Brain
FLAIR MRI.
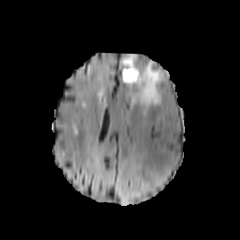
T1-weighted MR.
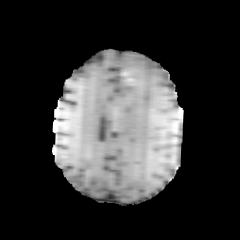
Post-contrast T1-weighted MR image.
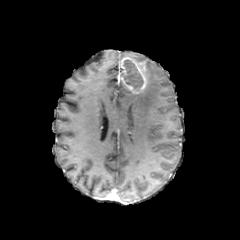
T2-weighted MR.
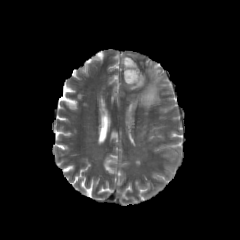
The enhancing tumor is at x1=121, y1=57, x2=147, y2=93. The non-enhancing tumor core is located at x1=122, y1=60, x2=143, y2=91. The edema is located at x1=127, y1=60, x2=163, y2=108.